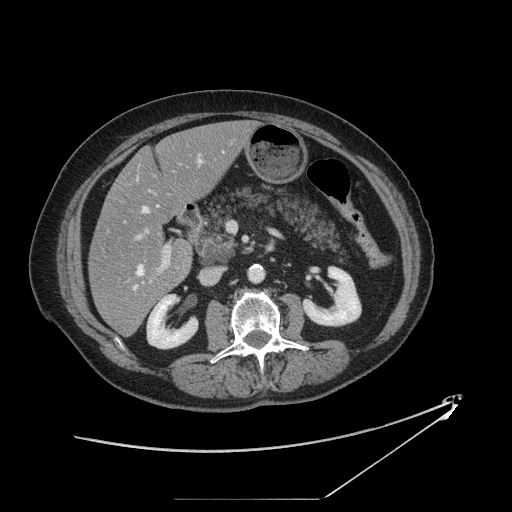 CT slice. 512x512 px.

The pancreatic tumor is at 202 244 231 264. The pancreas is at 195 186 351 266.